512x512 px | Computed tomography | Field of view 385 mm wide, 0.80 mm slice spacing

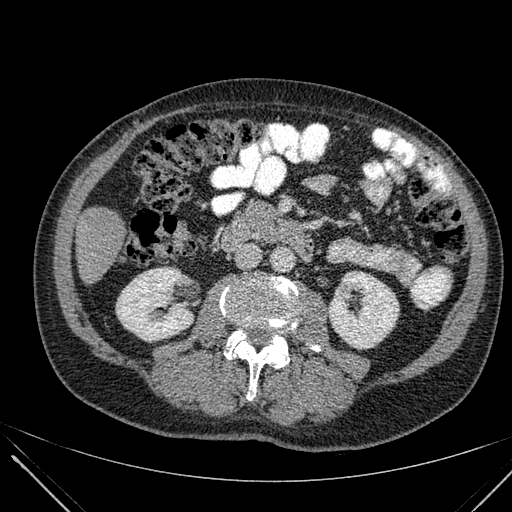 2 kidney regions are bounded by 329,272,398,348; 116,268,192,340. The liver lies within 76,207,127,284.